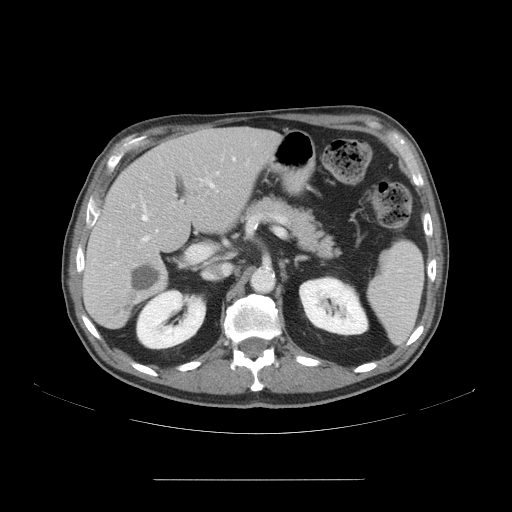
512x512 px, Computed tomography

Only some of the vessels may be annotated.
Hepatic vessel: left=187, top=246, right=210, bottom=261; left=200, top=177, right=217, bottom=191; left=155, top=229, right=158, bottom=232; left=131, top=204, right=135, bottom=207; left=215, top=171, right=219, bottom=174; left=141, top=200, right=148, bottom=221; left=141, top=235, right=150, bottom=242; left=232, top=156, right=235, bottom=161.